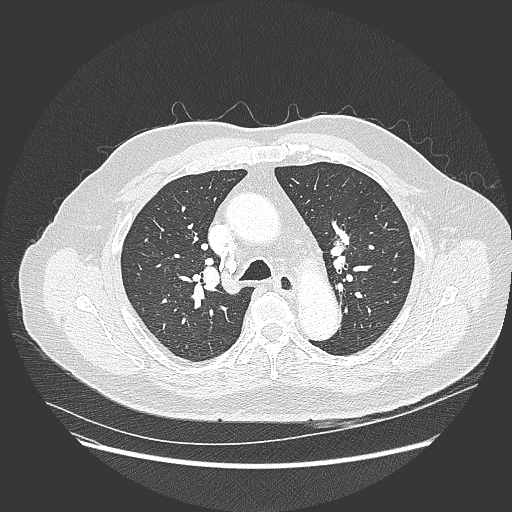 Computed tomography.

{
  "lung_tumor": [
    "330,234,347,253"
  ]
}